Slice 48 of 155. Head.
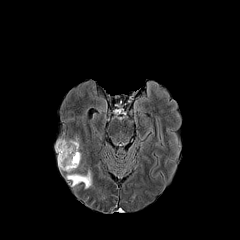
FLAIR MRI.
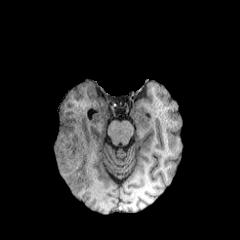
Same slice, T1-weighted MR image.
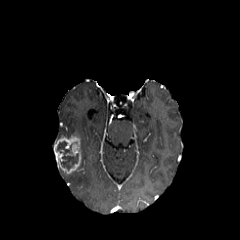
Post-contrast T1-weighted MR of the same slice.
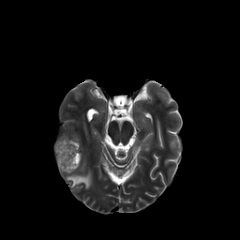
T2-weighted magnetic resonance.
Edema at x1=67, y1=171, x2=92, y2=188.
Enhancing tumor at x1=55, y1=135, x2=80, y2=173.
Non-enhancing tumor core at x1=55, y1=140, x2=78, y2=171.